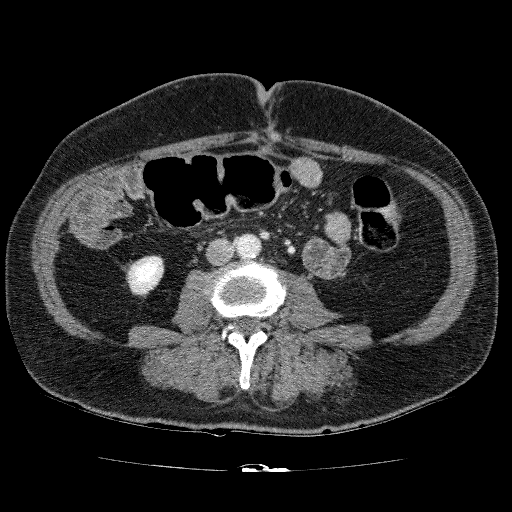 Abdomen. CT slice.

Kidney = 127, 256, 163, 294.